CT, Field of view 421x421 mm, Liver, Slice 49 of 151

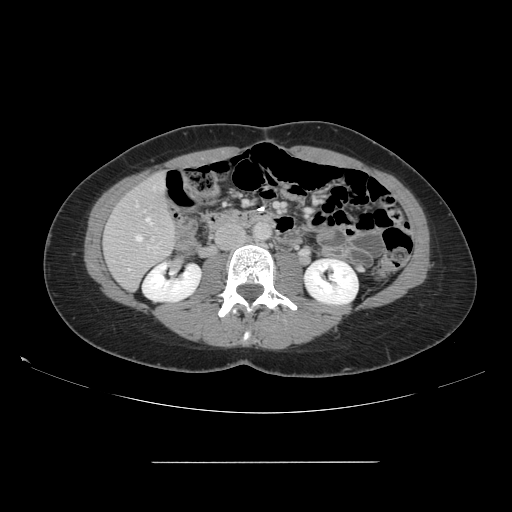
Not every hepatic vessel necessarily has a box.
Hepatic vessel = {"x1": 147, "y1": 244, "x2": 159, "y2": 249}, {"x1": 146, "y1": 217, "x2": 151, "y2": 224}, {"x1": 151, "y1": 238, "x2": 153, "y2": 240}, {"x1": 136, "y1": 202, "x2": 137, "y2": 206}, {"x1": 136, "y1": 234, "x2": 141, "y2": 240}, {"x1": 128, "y1": 269, "x2": 130, "y2": 270}.